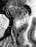
Medial temporal lobe, MRI

Annotated regions:
- anterior hippocampus: [x1=9, y1=6, x2=28, y2=18]